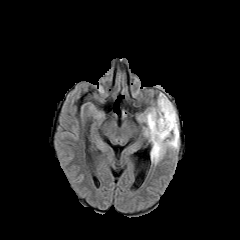
FLAIR MRI.
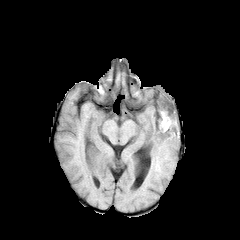
T1-weighted MRI of the same slice.
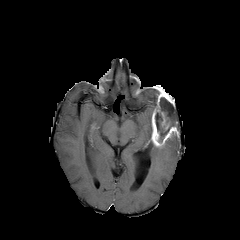
Same slice, post-contrast T1-weighted magnetic resonance.
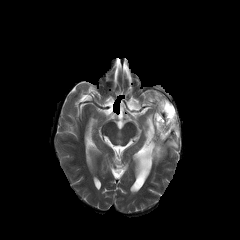
T2-weighted MR of the same slice.
240x240; Head
Edema at x1=150 y1=134 x2=180 y2=164, x1=139 y1=104 x2=153 y2=139.
Non-enhancing tumor core at x1=155 y1=97 x2=176 y2=137.
Enhancing tumor at x1=149 y1=86 x2=179 y2=147.